Image size 512x512. CT.
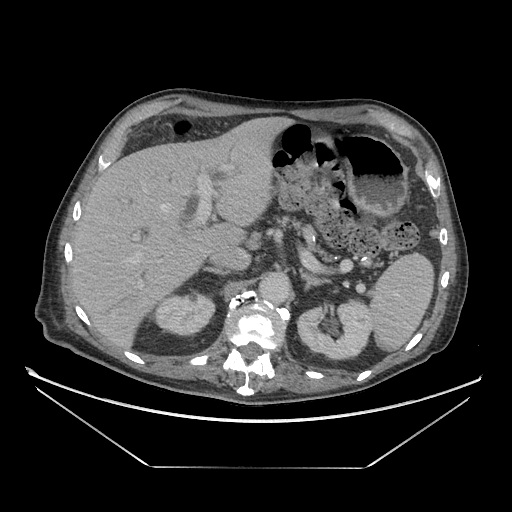

Pancreas: bbox(315, 247, 326, 257); bbox(279, 217, 300, 225).